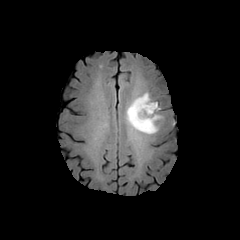
FLAIR MR.
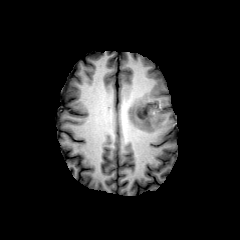
T1-weighted magnetic resonance of the same slice.
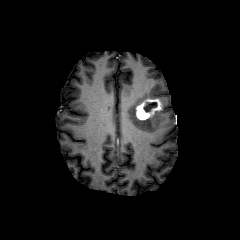
Post-contrast T1-weighted MRI.
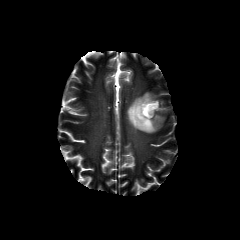
Same slice, T2-weighted magnetic resonance.
Brain
<segmentation>
  <edema>box=[126, 92, 163, 134]</edema>
  <enhancing_tumor>box=[135, 98, 161, 120]</enhancing_tumor>
  <non-enhancing_tumor_core>box=[144, 102, 156, 111]</non-enhancing_tumor_core>
</segmentation>